Head. Slice 58/155. 240x240.
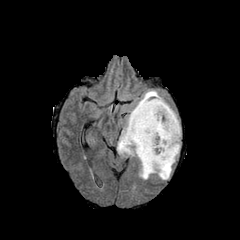
FLAIR MRI.
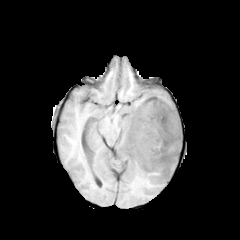
T1-weighted MR.
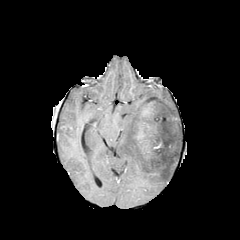
Post-contrast T1-weighted MRI.
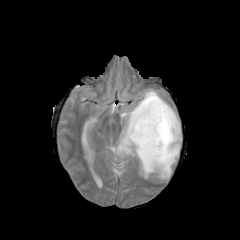
Same slice, T2-weighted magnetic resonance.
<segmentation>
  <non-enhancing_tumor_core>[134,94,179,159]</non-enhancing_tumor_core>
  <enhancing_tumor>[141,103,152,116], [136,124,161,149]</enhancing_tumor>
  <edema>[116,88,181,179]</edema>
</segmentation>